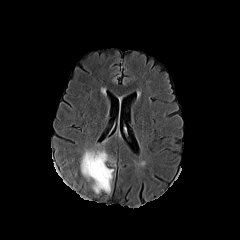
FLAIR MR.
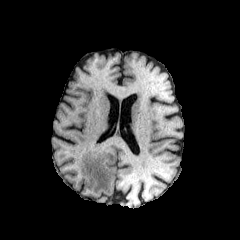
Same slice, T1-weighted MR image.
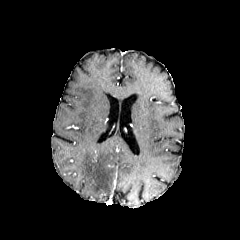
Post-contrast T1-weighted magnetic resonance.
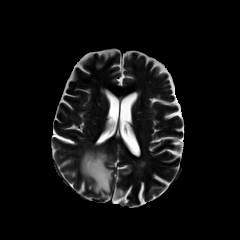
T2-weighted magnetic resonance.
The edema is at l=80, t=149, r=113, b=194.